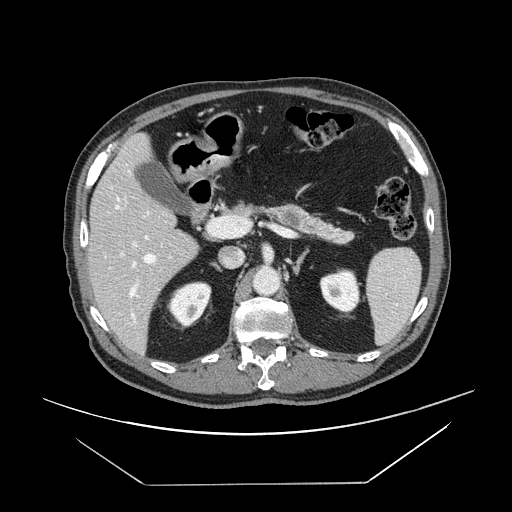
CT image
<segmentation>
  <pancreatic_tumor>282 208 301 226</pancreatic_tumor>
  <pancreas>216 200 354 245</pancreas>
</segmentation>